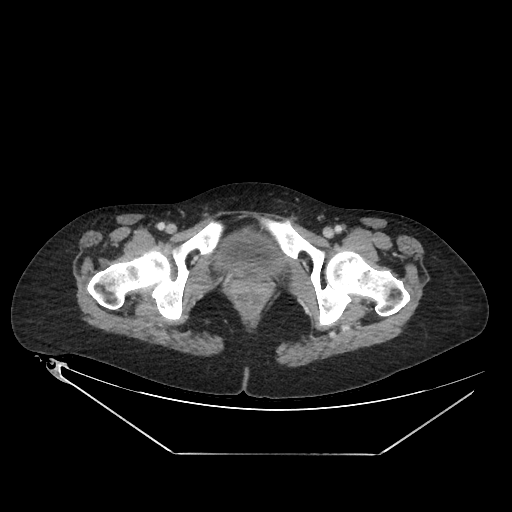
CT

- urinary bladder: [209,229,285,280]